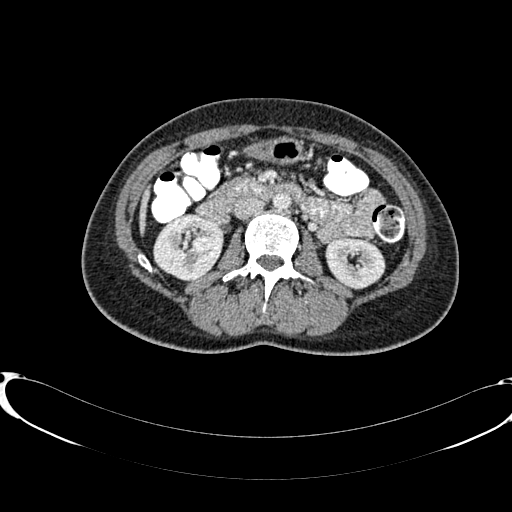

512x512; CT
Kidney = 327, 240, 383, 286; 155, 216, 221, 279.
Liver = 139, 192, 148, 230.